CT scan slice

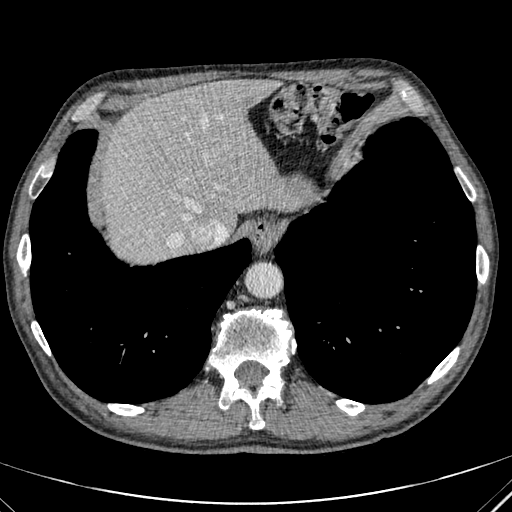 Liver — rect(101, 79, 283, 262).